FLAIR magnetic resonance.
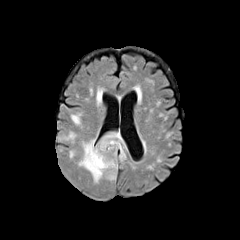
T1-weighted MR.
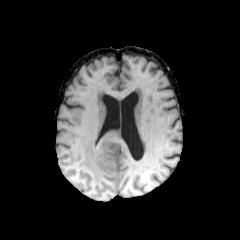
Post-contrast T1-weighted MR.
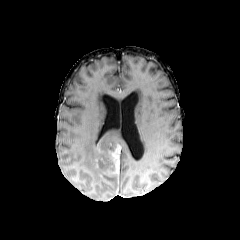
T2-weighted MR image.
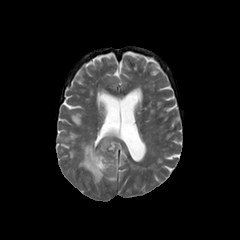
240x240
3 edema regions are bounded by left=78, top=129, right=127, bottom=182; left=69, top=150, right=75, bottom=158; left=59, top=131, right=77, bottom=143. The enhancing tumor is bounded by left=103, top=144, right=121, bottom=177. The non-enhancing tumor core appears at left=95, top=142, right=121, bottom=174.